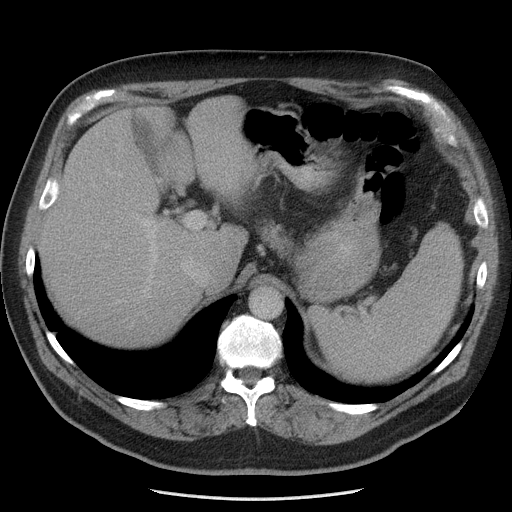
Liver. CT image.

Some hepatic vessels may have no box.
Hepatic vessel: 162 222 164 224, 204 172 208 177, 136 215 158 270, 117 182 119 184, 106 170 113 173, 182 233 185 235, 142 274 155 297, 187 213 202 228, 146 203 150 207, 181 256 207 282.